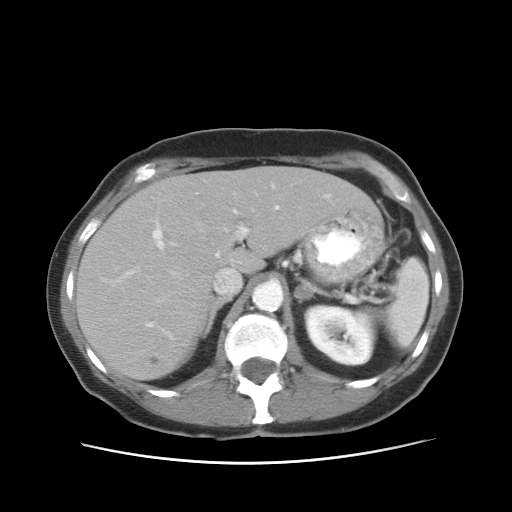 CT scan slice.
<segmentation>
  <spleen>x1=387 y1=259 x2=428 y2=346</spleen>
</segmentation>